512x512 px; CT scan slice; Slice 36 of 104; Field of view 442 mm wide, 2.50 mm slice spacing
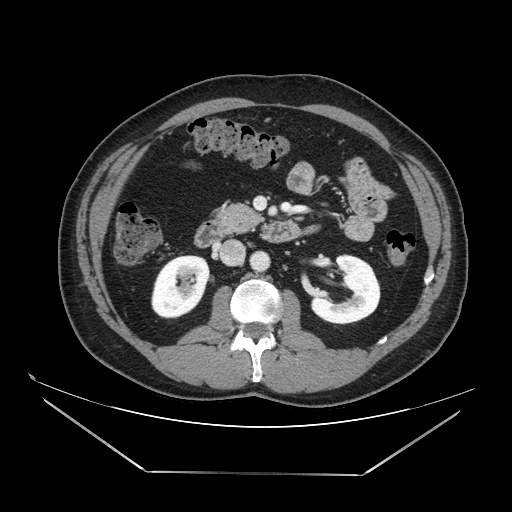
<segmentation>
  <pancreas>[216, 203, 262, 234]</pancreas>
</segmentation>